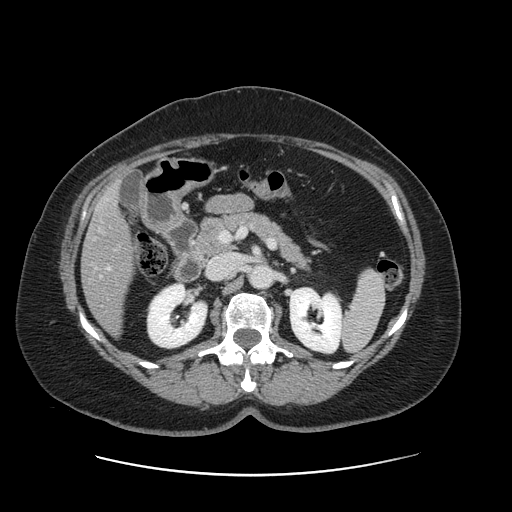 CT image | Abdomen
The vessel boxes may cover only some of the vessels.
hepatic vessel: [107, 267, 111, 269]